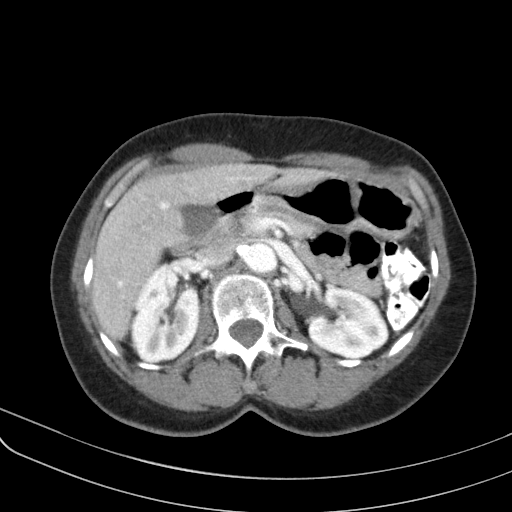 Image size 512x512, CT image
The pancreas lies within 241,210,314,237.